MRI slice. 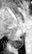 Segmented structures:
* posterior hippocampus: box=[11, 38, 23, 48]